FLAIR MRI.
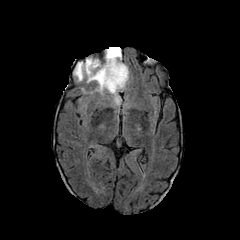
T1-weighted MRI.
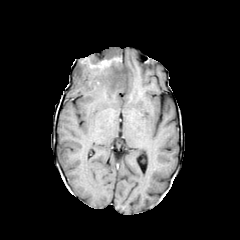
Post-contrast T1-weighted MR.
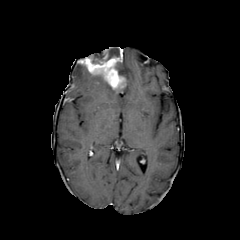
T2-weighted MR image.
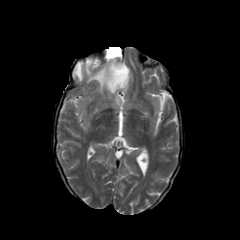
{"enhancing_tumor": ["rect(78, 48, 127, 89)"], "non-enhancing_tumor_core": ["rect(85, 52, 105, 63)", "rect(116, 62, 127, 80)", "rect(108, 47, 119, 58)"], "edema": ["rect(73, 64, 122, 108)", "rect(118, 62, 131, 84)"]}